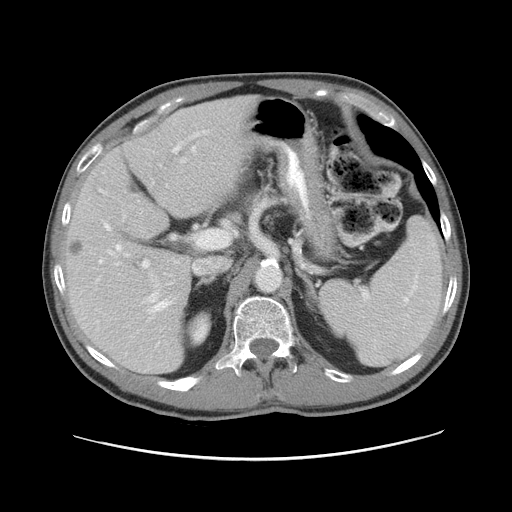

Abdomen. CT. 512x512 px.

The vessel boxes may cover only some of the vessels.
<segmentation partial="true">
  <hepatic_vessel shown="15" total="16">104,223,109,229; 99,258,103,262; 116,245,121,250; 142,260,149,267; 124,253,129,256; 115,262,119,264; 172,141,182,153; 107,249,113,254; 190,131,199,137; 197,230,218,247; 159,164,161,166; 181,158,185,162; 147,292,172,318; 151,179,153,185; 153,283,158,286</hepatic_vessel>
</segmentation>